Abdomen | CT slice
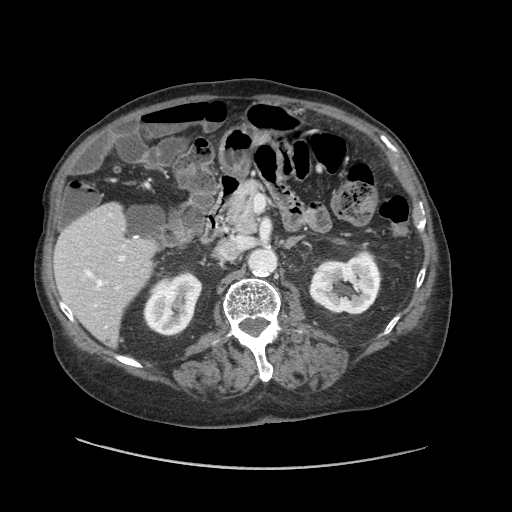
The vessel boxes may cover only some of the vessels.
3 hepatic vessel regions are located at (222, 250, 225, 255), (96, 280, 102, 286), (233, 236, 250, 248).